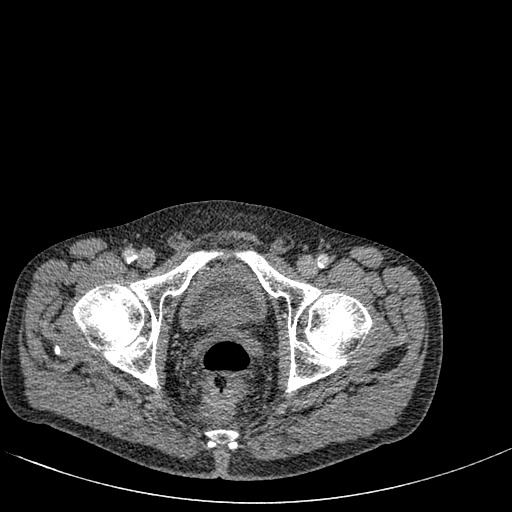 Pelvis, CT image

<segmentation>
  <urinary_bladder>[178, 252, 268, 334]</urinary_bladder>
</segmentation>